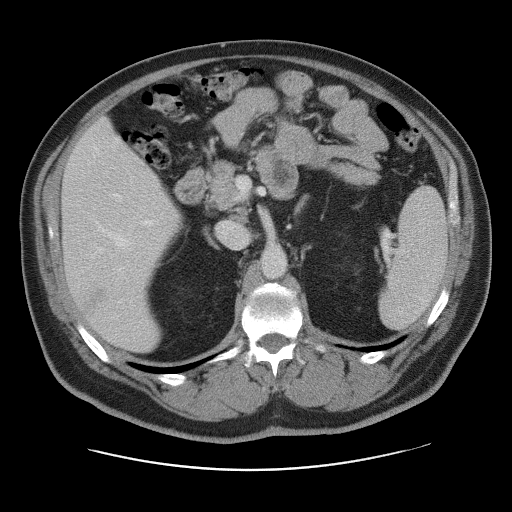 CT scan slice

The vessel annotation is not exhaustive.
The liver tumor is located at <box>75,286,113,314</box>. 6 hepatic vessel regions appear at <box>237,179,249,197</box>, <box>259,188,263,193</box>, <box>140,219,157,226</box>, <box>113,193,121,201</box>, <box>223,224,232,232</box>, <box>99,226,129,247</box>.